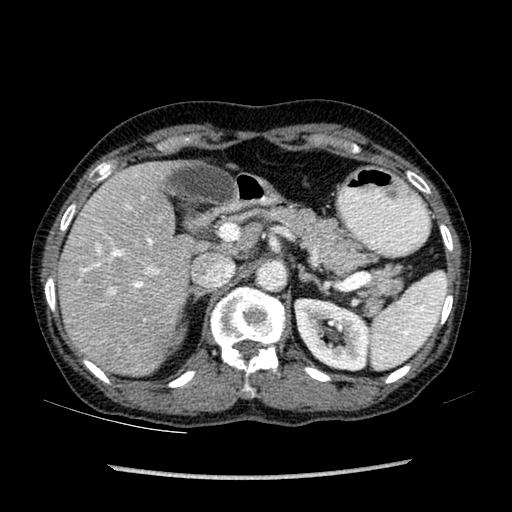
512x512 | CT image
• liver: (238, 235, 250, 246), (59, 168, 190, 373)
• kidney: (295, 299, 367, 369)